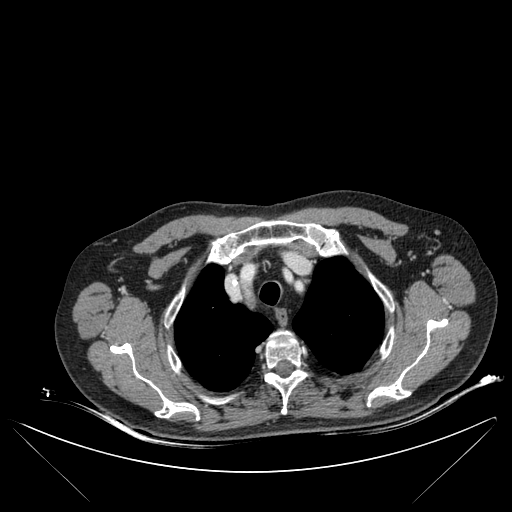
Chest | CT image
{"bone": ["(380,328,394,358)", "(167,289,183,323)", "(202,397,231,403)", "(167,346,180,372)", "(264,331,307,413)", "(367,319,447,406)", "(369,274,393,311)", "(110,343,199,419)", "(208,220,342,263)"], "lung": ["(260,282,279,304)", "(292,256,383,373)", "(174,264,272,391)"]}